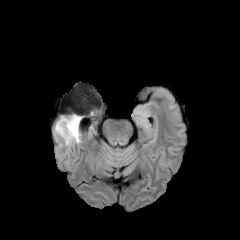
FLAIR MR.
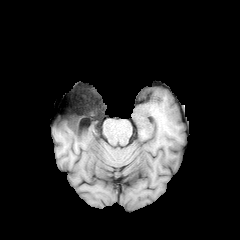
T1-weighted MRI.
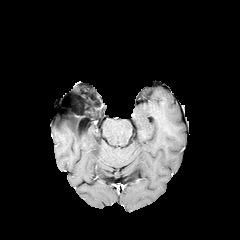
Same slice, post-contrast T1-weighted MR.
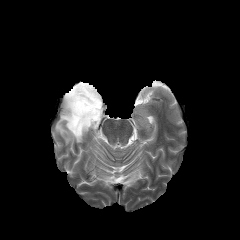
T2-weighted MR image.
The non-enhancing tumor core is at [x1=58, y1=112, x2=81, y2=129]. The edema is bounded by [x1=54, y1=118, x2=81, y2=147].